Brain
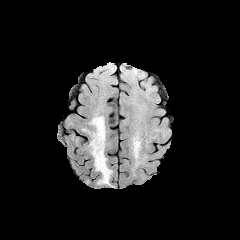
FLAIR MR image.
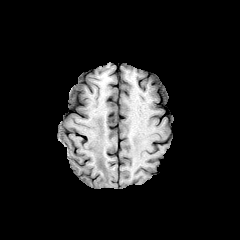
Same slice, T1-weighted magnetic resonance.
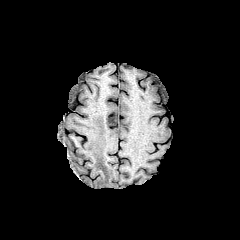
Post-contrast T1-weighted MR image of the same slice.
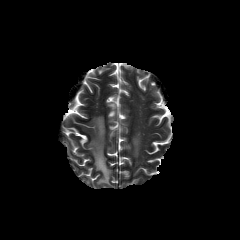
T2-weighted MR image of the same slice.
{"edema": ["[88, 116, 112, 185]"]}